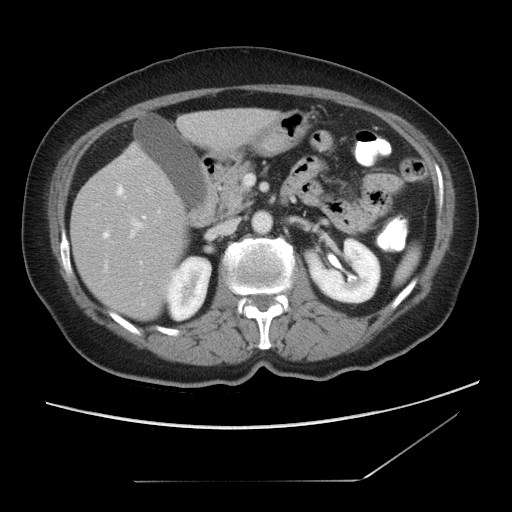

Liver; CT scan slice; 512x512 px
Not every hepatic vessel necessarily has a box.
Segmented structures:
* hepatic vessel: bbox(103, 233, 109, 238); bbox(105, 263, 107, 268); bbox(117, 186, 125, 197); bbox(143, 216, 145, 218)